CT image, 512x512, Field of view 400 mm wide, 0.80 mm slice spacing 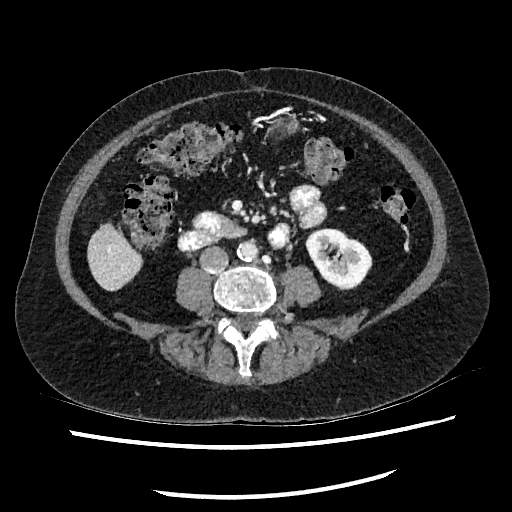 Annotated regions:
- liver: rect(87, 225, 141, 290)
- kidney: rect(306, 224, 370, 287)